Image size 240x240
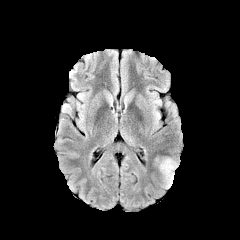
FLAIR magnetic resonance.
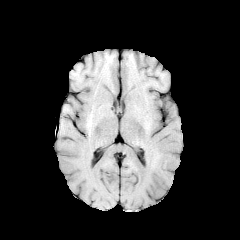
T1-weighted MRI.
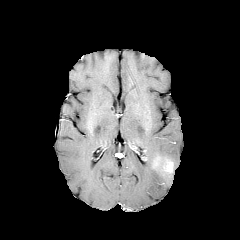
Same slice, post-contrast T1-weighted MR image.
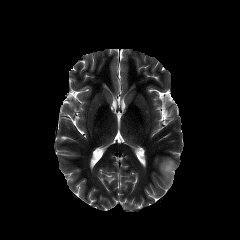
Same slice, T2-weighted MRI.
Findings:
- edema: 159:158:176:187
- enhancing tumor: 165:162:173:173